Head. 240x240.
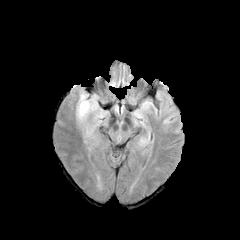
FLAIR magnetic resonance.
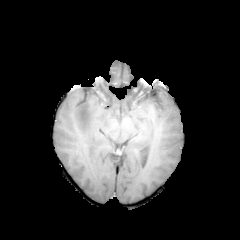
Same slice, T1-weighted MR image.
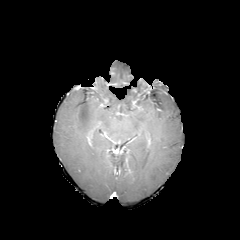
Same slice, post-contrast T1-weighted magnetic resonance.
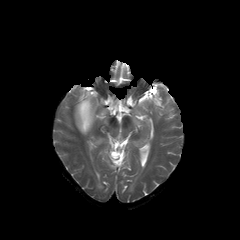
T2-weighted MR image.
<segmentation>
  <edema><box>75,91,105,136</box>, <box>136,112,146,121</box>, <box>140,99,149,109</box></edema>
</segmentation>